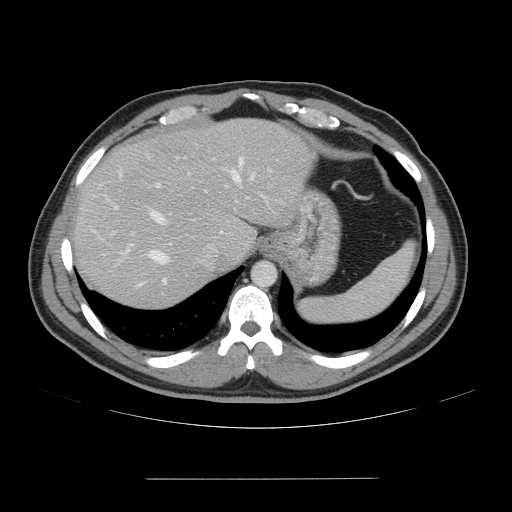
Abdomen; CT
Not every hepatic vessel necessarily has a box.
Top 15 of 18 hepatic vessel regions = left=137, top=283, right=142, bottom=286; left=251, top=173, right=253, bottom=179; left=112, top=204, right=118, bottom=209; left=119, top=170, right=121, bottom=176; left=156, top=183, right=159, bottom=186; left=163, top=279, right=165, bottom=282; left=120, top=244, right=132, bottom=255; left=219, top=167, right=222, bottom=168; left=150, top=212, right=164, bottom=222; left=239, top=158, right=242, bottom=165; left=260, top=194, right=265, bottom=198; left=230, top=169, right=239, bottom=182; left=149, top=250, right=168, bottom=263; left=117, top=261, right=119, bottom=263; left=268, top=169, right=271, bottom=172.